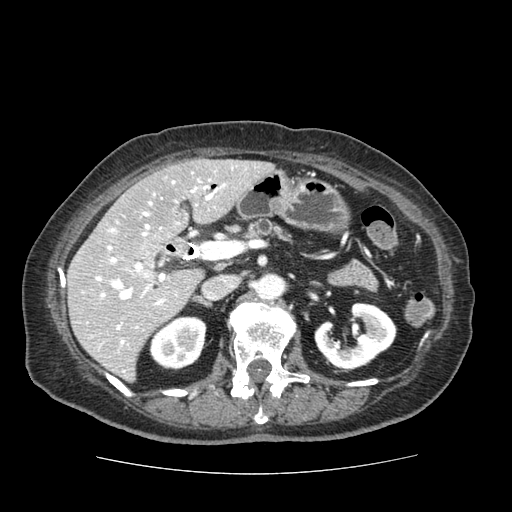

CT image
Findings:
* pancreas: region(246, 220, 287, 240)